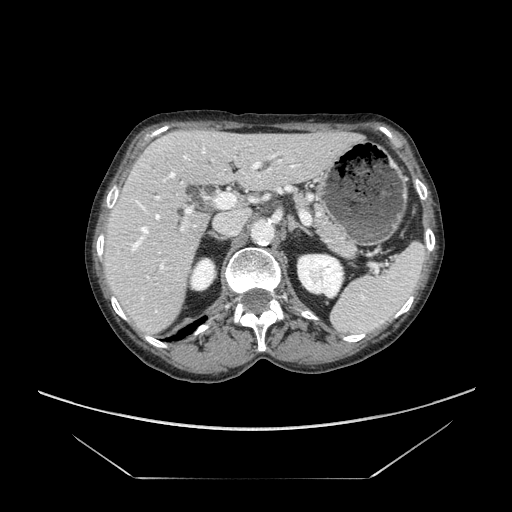
CT scan slice | 512x512 px | Abdomen
pancreas: <box>275,184,361,259</box>